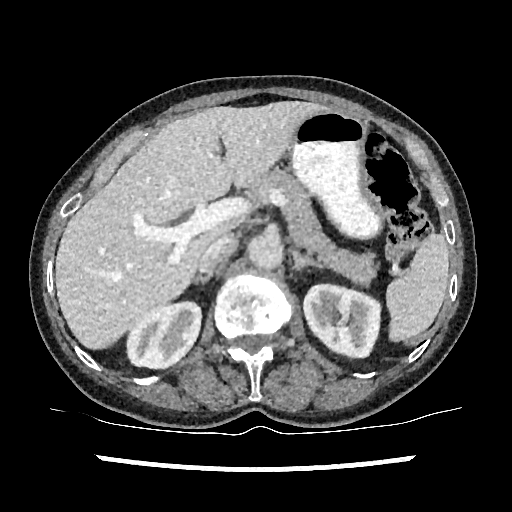
512x512 px, CT scan slice
The liver is at bbox(56, 102, 324, 347). 2 kidney regions appear at bbox(128, 303, 200, 371); bbox(304, 285, 379, 358).